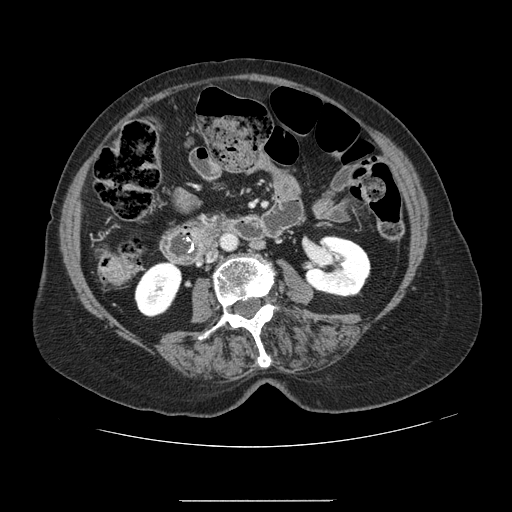
CT scan slice | Abdomen

pancreas:
  - 188 221 219 253
pancreatic_tumor:
  - 195 229 209 246